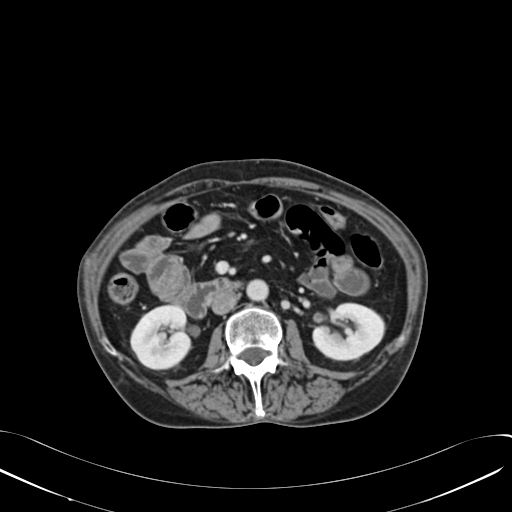
CT slice
kidney:
  - [x1=131, y1=306, x2=189, y2=368]
  - [x1=313, y1=304, x2=382, y2=359]